240x240
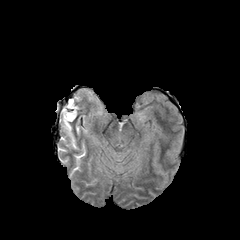
FLAIR MR image.
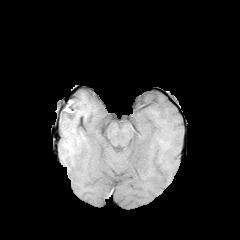
T1-weighted MR.
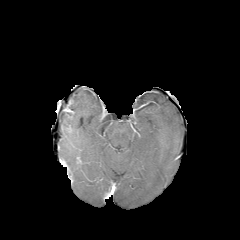
Post-contrast T1-weighted MRI.
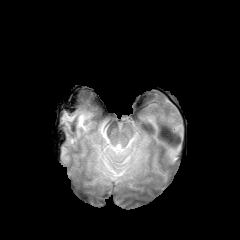
T2-weighted MR.
Edema: box(94, 142, 109, 169); box(129, 148, 141, 164); box(114, 165, 123, 173); box(109, 152, 123, 160); box(60, 99, 89, 148).